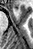 MR image

Anterior hippocampus: bbox(15, 8, 17, 9).